Slice 211/252, CT

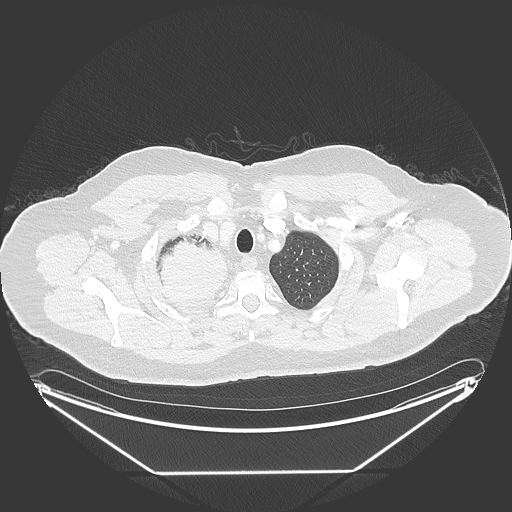 The lung tumor is at 156:234:227:303.